Slice 452/771. CT scan slice. 512x512.

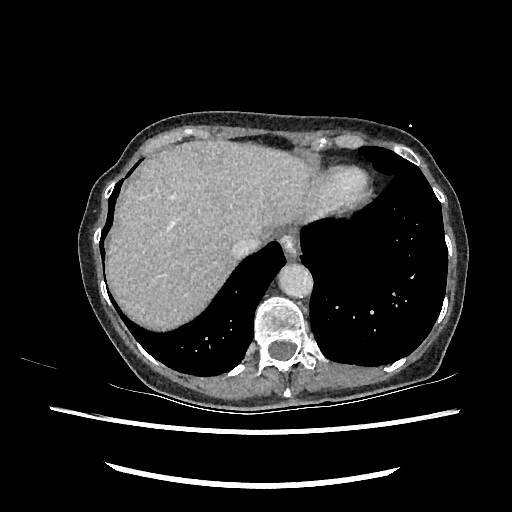 Liver — bbox(109, 141, 317, 329).